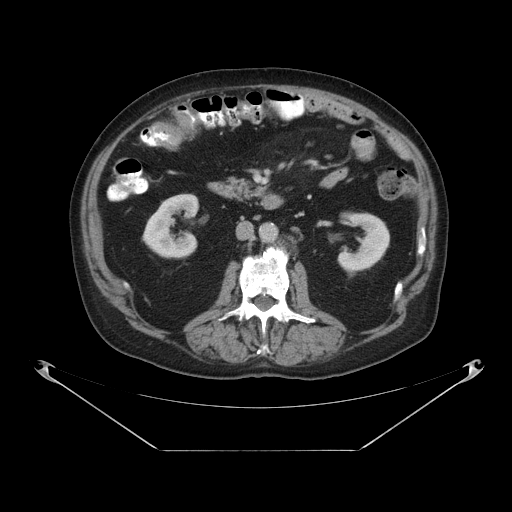

CT slice
* colon tumor: (left=174, top=113, right=191, bottom=134), (left=154, top=123, right=182, bottom=150)